FLAIR MRI.
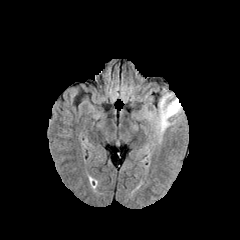
T1-weighted MRI.
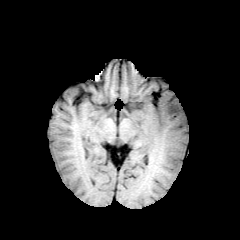
Post-contrast T1-weighted MR.
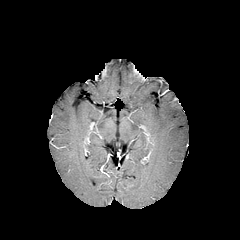
T2-weighted MRI.
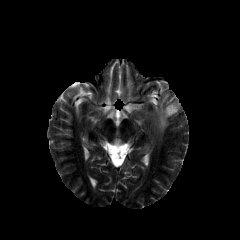
edema:
  - 142 92 182 139
enhancing_tumor:
  - 170 98 181 108